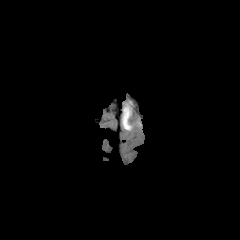
FLAIR MR.
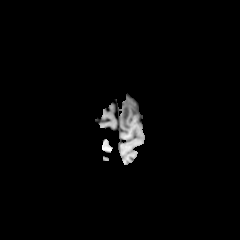
Same slice, T1-weighted MRI.
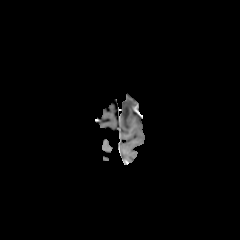
Post-contrast T1-weighted MRI.
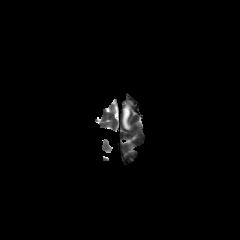
T2-weighted MR image.
Brain
Edema: bounding box x1=122, y1=104, x2=131, y2=130.